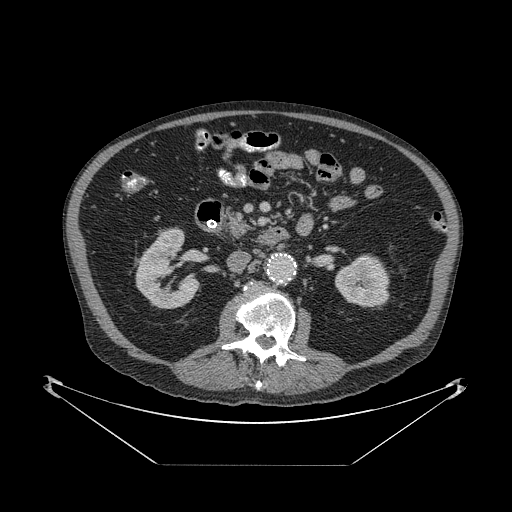
CT scan slice | Abdomen | Image size 512x512

Segmented structures:
* pancreas: {"x1": 224, "y1": 212, "x2": 251, "y2": 236}